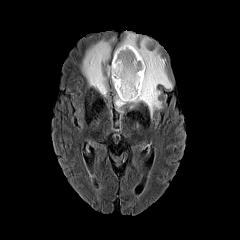
FLAIR MR.
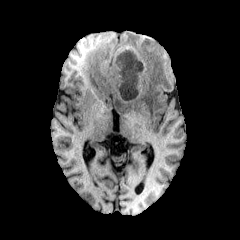
T1-weighted MR image of the same slice.
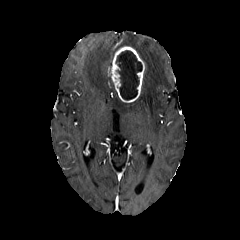
Post-contrast T1-weighted magnetic resonance.
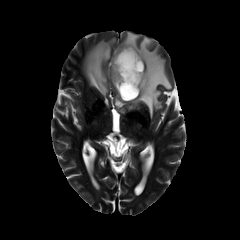
T2-weighted MRI.
Brain
Non-enhancing tumor core: region(115, 50, 142, 100).
Edema: region(117, 30, 172, 118); region(83, 36, 116, 98); region(115, 94, 124, 113).
Enhancing tumor: region(107, 44, 146, 102).